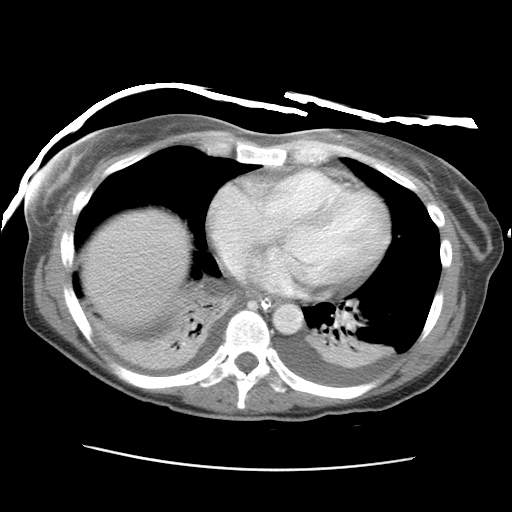
512x512 px; CT slice
The liver appears at (left=83, top=211, right=188, bottom=323).